CT slice
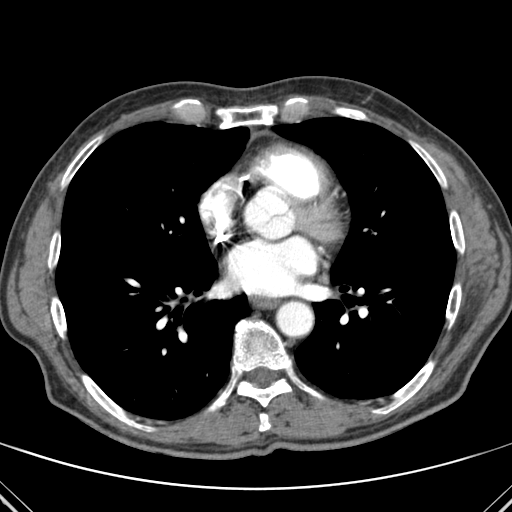

15 bone regions are located at <box>208,320,323,411</box>, <box>51,298,66,337</box>, <box>174,99,200,107</box>, <box>237,379,291,406</box>, <box>61,136,101,186</box>, <box>373,361,433,413</box>, <box>410,141,446,186</box>, <box>259,413,270,430</box>, <box>82,375,153,431</box>, <box>217,105,277,128</box>, <box>285,98,306,104</box>, <box>446,284,461,326</box>, <box>48,232,60,268</box>, <box>450,210,464,253</box>, <box>335,108,365,119</box>. 2 lung regions are bounded by <box>273,117,455,398</box>, <box>55,121,249,419</box>.